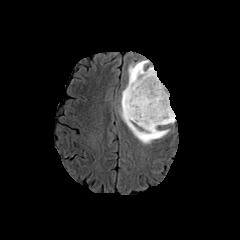
FLAIR MR.
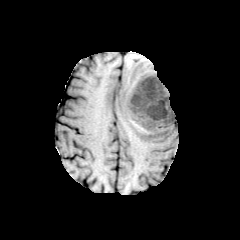
T1-weighted magnetic resonance of the same slice.
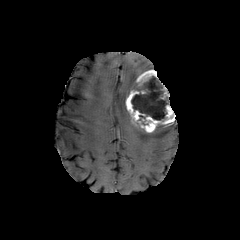
Post-contrast T1-weighted magnetic resonance.
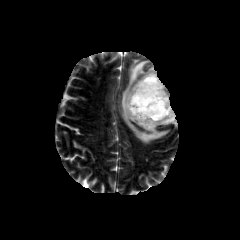
T2-weighted MRI.
Image size 240x240; Brain
edema:
  - region(115, 59, 170, 144)
non-enhancing_tumor_core:
  - region(131, 76, 169, 120)
enhancing_tumor:
  - region(126, 90, 175, 133)
  - region(136, 70, 158, 86)
  - region(159, 81, 169, 101)